FLAIR MR image.
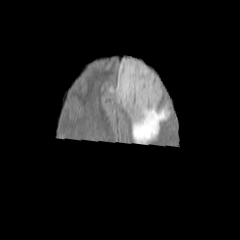
T1-weighted MRI.
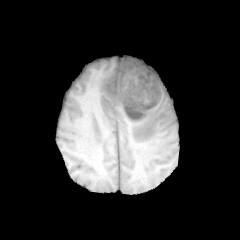
Post-contrast T1-weighted MR.
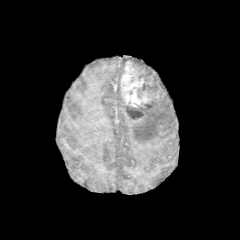
T2-weighted MRI.
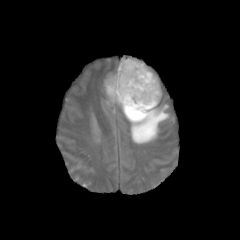
Head
2 edema regions appear at 118:96:169:143, 102:56:145:103. The non-enhancing tumor core is located at 124:60:162:119. The enhancing tumor lies within 119:61:159:107.